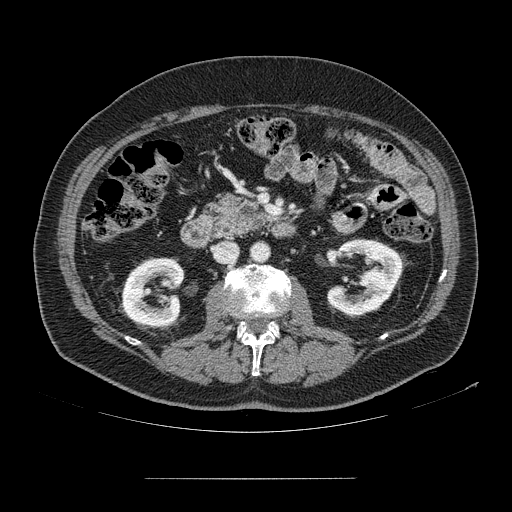
CT image

Pancreas = box=[215, 199, 267, 240].
Pancreatic tumor = box=[239, 204, 254, 220].